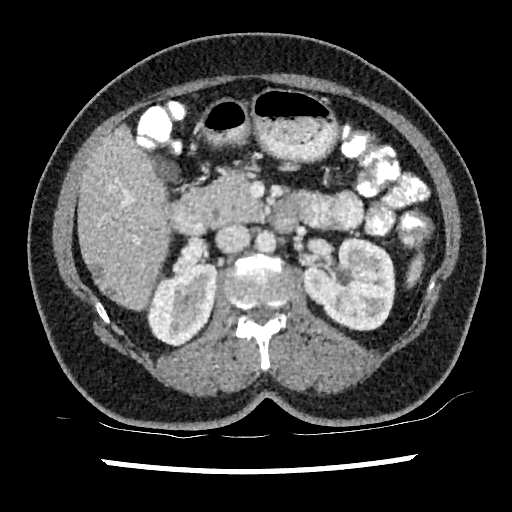
CT image
3 focal liver lesion regions are located at box=[153, 158, 176, 180]; box=[106, 288, 114, 294]; box=[89, 265, 103, 277]. The liver appears at box=[78, 125, 167, 308]. 2 kidney regions appear at box=[304, 239, 393, 329]; box=[149, 257, 216, 344].